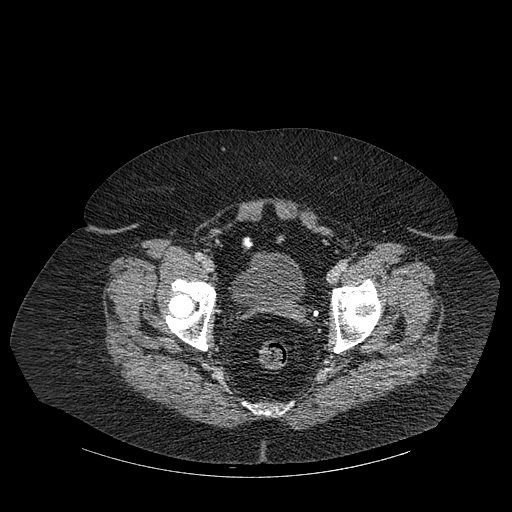

CT scan slice; Image size 512x512
Urinary bladder = box(232, 251, 305, 318).
Bone = box(166, 279, 215, 350); box(242, 402, 287, 414); box(332, 279, 380, 353).